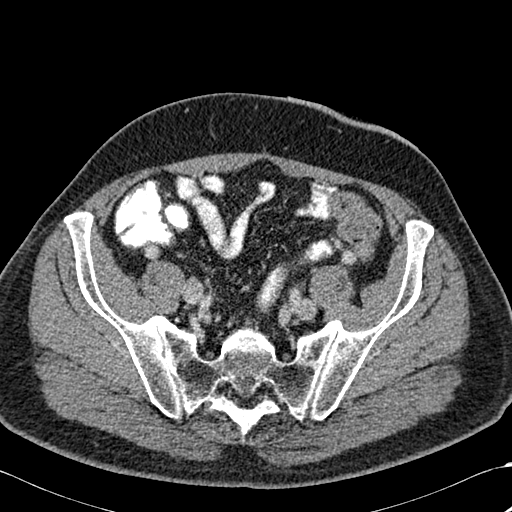

CT, 512x512 px
The bone lies within 64,212,433,434.